CT scan slice

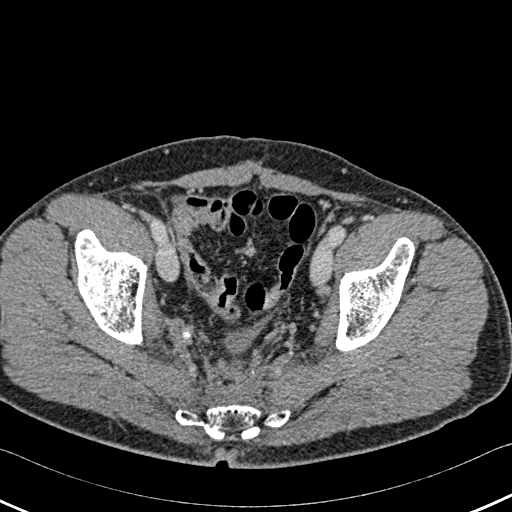 {"bone": ["75,230,146,343", "264,410,289,427", "336,237,414,350", "176,405,261,438"]}